FLAIR MR.
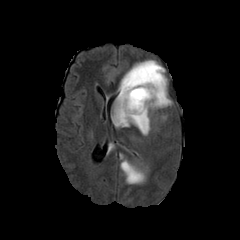
T1-weighted MR.
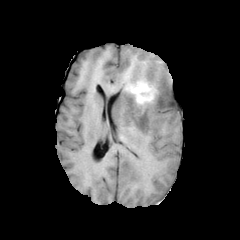
Post-contrast T1-weighted MR image.
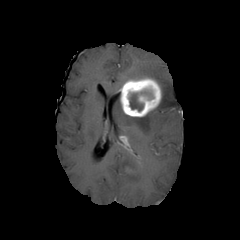
T2-weighted magnetic resonance.
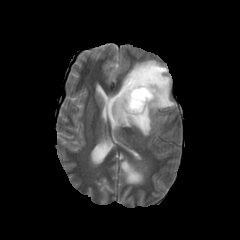
Head
Enhancing tumor at bbox=[120, 78, 161, 117].
Non-enhancing tumor core at bbox=[130, 93, 143, 110]; bbox=[140, 89, 153, 100].
Edema at bbox=[119, 60, 171, 107]; bbox=[113, 102, 150, 134]; bbox=[121, 160, 144, 183].